CT image, Slice index 42, Field of view 352x352 mm, Abdomen
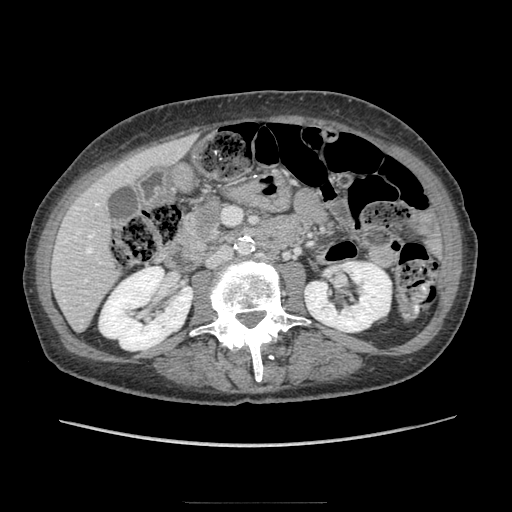

Pancreatic tumor at [193, 203, 221, 238].
Pancreas at [177, 210, 233, 259], [205, 200, 221, 208].